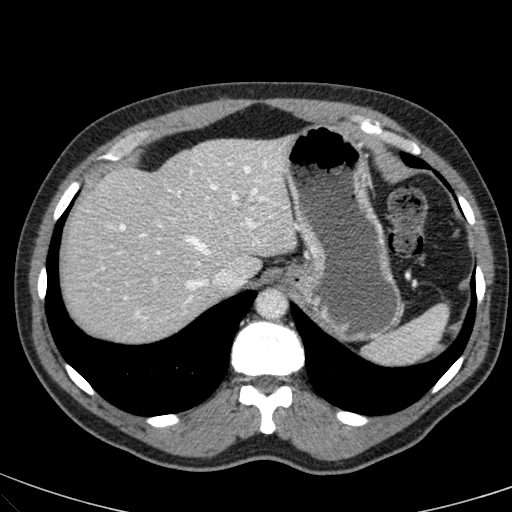
Liver. CT slice.
The liver lies within 64, 134, 296, 344.